Image width 335 mm | CT image
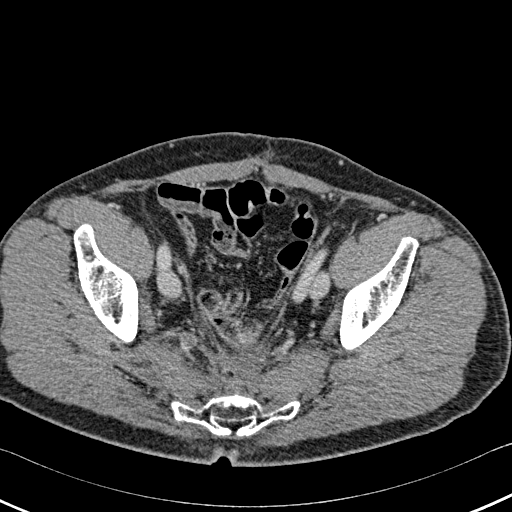 bone: bbox=[74, 224, 137, 341]; bbox=[340, 237, 418, 349]; bbox=[171, 394, 299, 439]